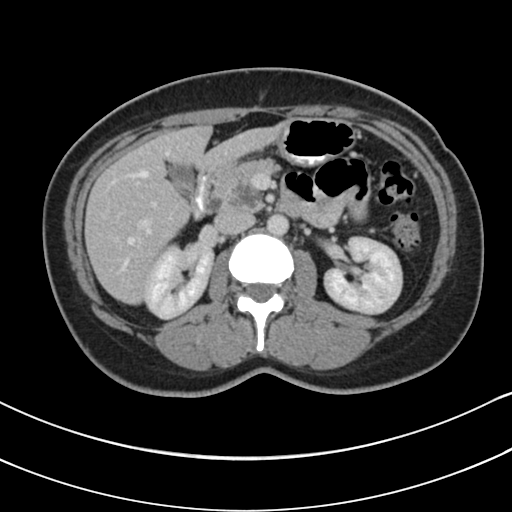

CT, Abdomen
Segmented structures:
- pancreas: [x1=202, y1=159, x2=279, y2=214]
- pancreatic tumor: [x1=226, y1=183, x2=258, y2=209]